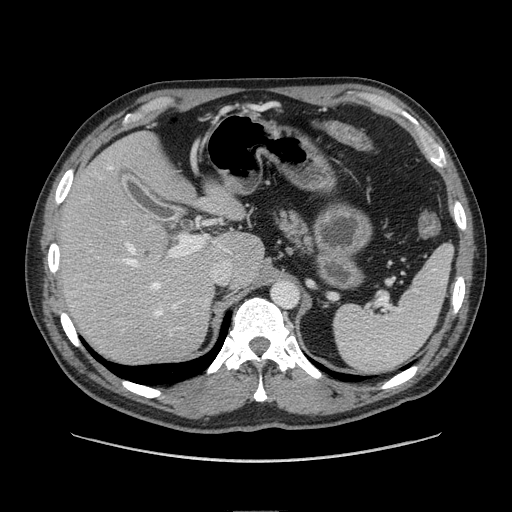

Image size 512x512, Abdomen, CT slice

Pancreas: bbox=[268, 207, 316, 256].